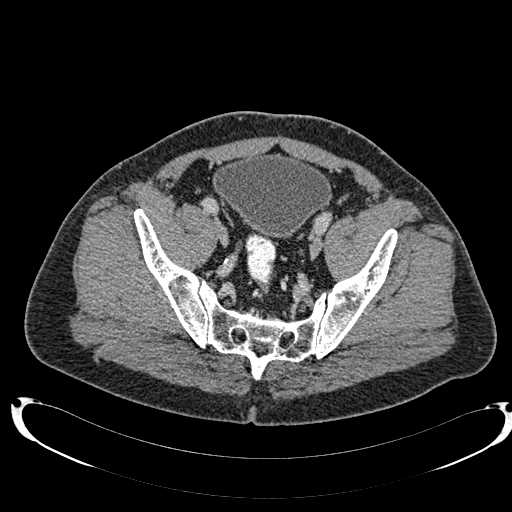
Image size 512x512, CT image, Pelvis
Annotated regions:
• urinary bladder: (214,153,331,238)